Brain. 240x240.
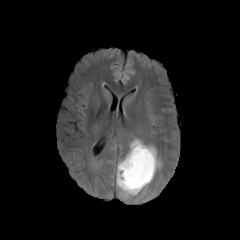
FLAIR MR.
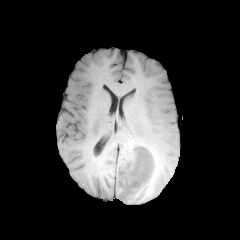
T1-weighted MRI.
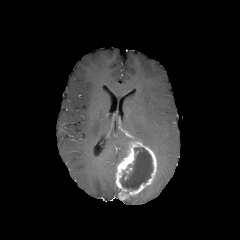
Post-contrast T1-weighted MR of the same slice.
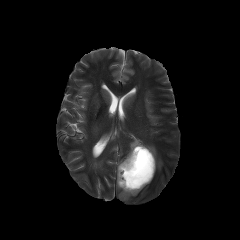
T2-weighted MR image.
enhancing_tumor:
  - (left=116, top=141, right=157, bottom=199)
non-enhancing_tumor_core:
  - (left=121, top=147, right=152, bottom=188)
edema:
  - (left=129, top=137, right=162, bottom=169)